CT image; Abdomen

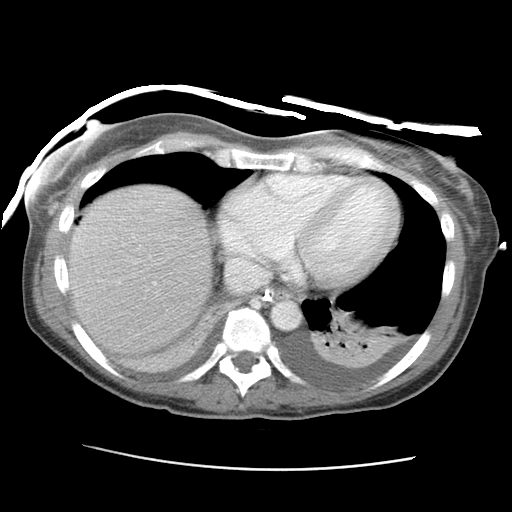
Liver: 67,185,210,353.